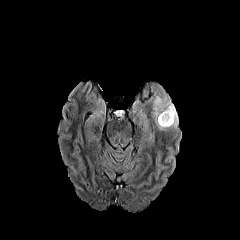
FLAIR MR.
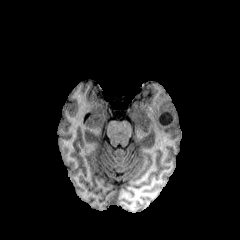
T1-weighted MR.
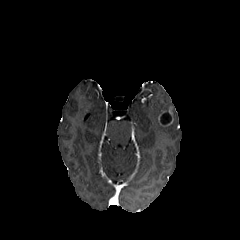
Post-contrast T1-weighted MR image of the same slice.
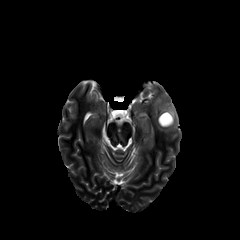
T2-weighted MR.
Brain
2 edema regions are located at box(133, 103, 151, 139); box(145, 85, 178, 134). The non-enhancing tumor core lies within box(160, 111, 171, 124). The enhancing tumor is at box(157, 106, 173, 127).